FLAIR magnetic resonance.
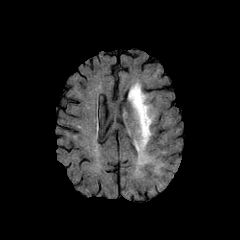
T1-weighted MR image.
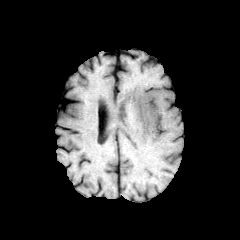
Post-contrast T1-weighted MR image.
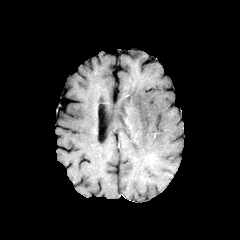
T2-weighted MR image.
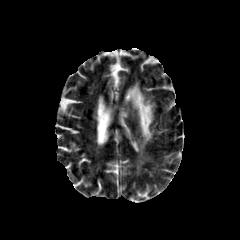
240x240 px; Brain
Edema: bounding box {"x1": 128, "y1": 83, "x2": 154, "y2": 164}.